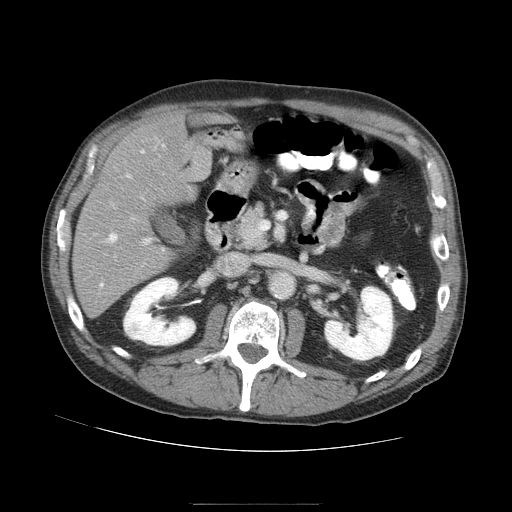 CT scan slice.
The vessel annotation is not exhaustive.
6 hepatic vessel regions are located at left=141, top=151, right=144, bottom=152; left=104, top=233, right=116, bottom=242; left=131, top=218, right=135, bottom=219; left=100, top=283, right=103, bottom=287; left=126, top=174, right=131, bottom=177; left=143, top=238, right=150, bottom=243.